Field of view 240x240 mm.
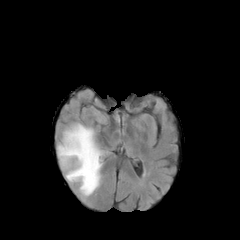
FLAIR MRI.
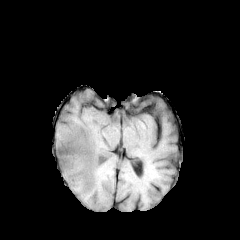
T1-weighted MR image.
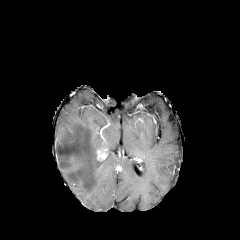
Post-contrast T1-weighted MR image of the same slice.
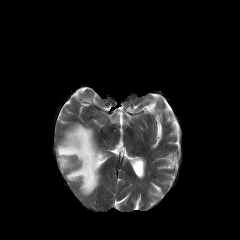
T2-weighted MR.
The edema is bounded by (left=57, top=123, right=102, bottom=195).